FLAIR MR image.
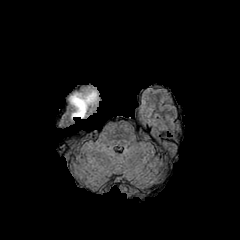
T1-weighted MRI.
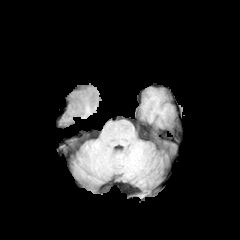
Post-contrast T1-weighted MRI.
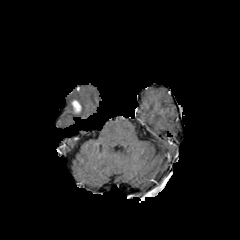
T2-weighted MR image.
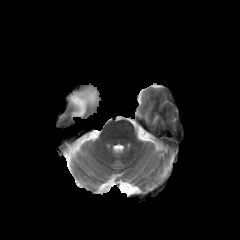
240x240
The enhancing tumor lies within box=[71, 100, 81, 114]. The edema is at box=[69, 87, 97, 119].